CT slice; Lung; 512x512 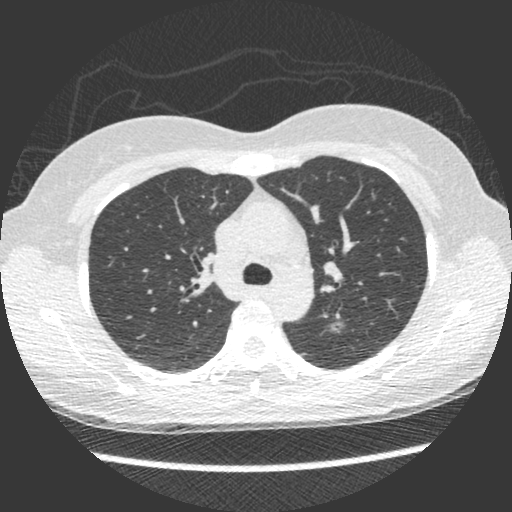 lung tumor: box=[325, 319, 345, 334]